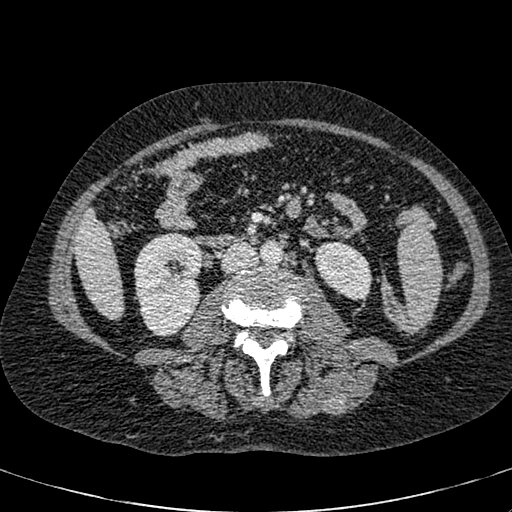 512x512 px | Computed tomography | Liver

<segmentation>
  <kidney>(x1=315, y1=242, x2=370, y2=299), (x1=134, y1=234, x2=201, y2=335)</kidney>
  <liver>(x1=75, y1=208, x2=122, y2=316)</liver>
</segmentation>